CT slice, Liver, Slice 433 of 986

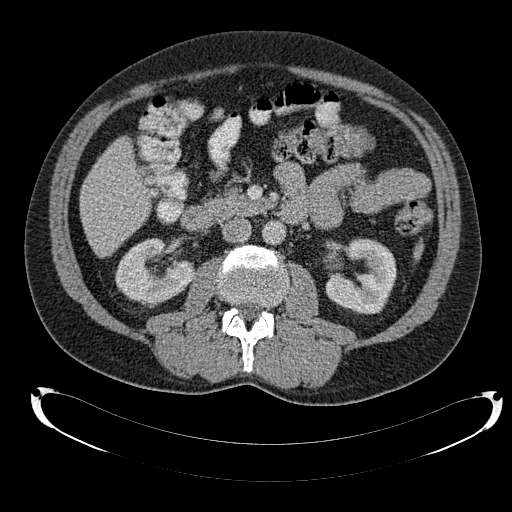 Liver = [x1=80, y1=138, x2=149, y2=256].
Kidney = [x1=326, y1=239, x2=395, y2=313], [x1=116, y1=239, x2=194, y2=303].